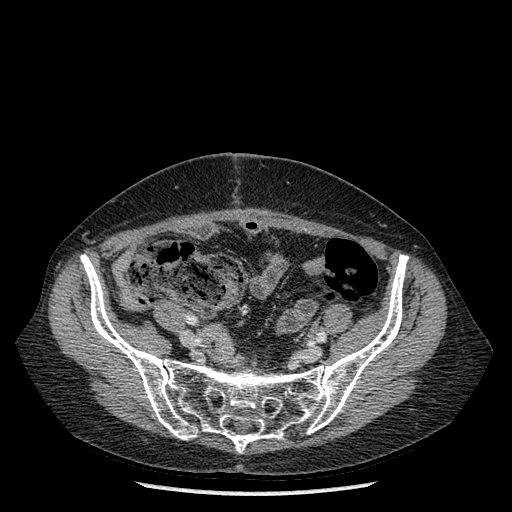
Computed tomography. bone: {"x1": 80, "y1": 254, "x2": 408, "y2": 453}